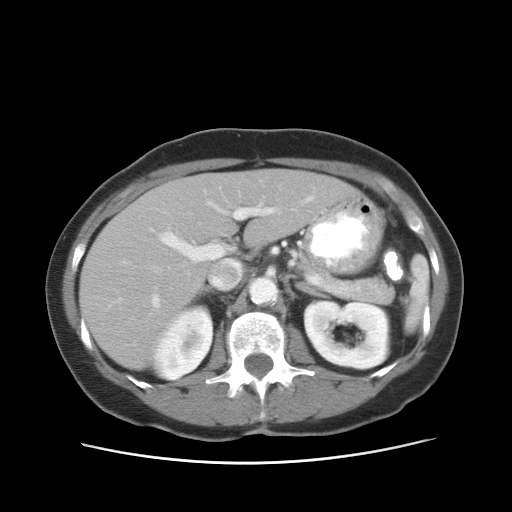

Computed tomography

spleen:
  - rect(409, 256, 429, 326)